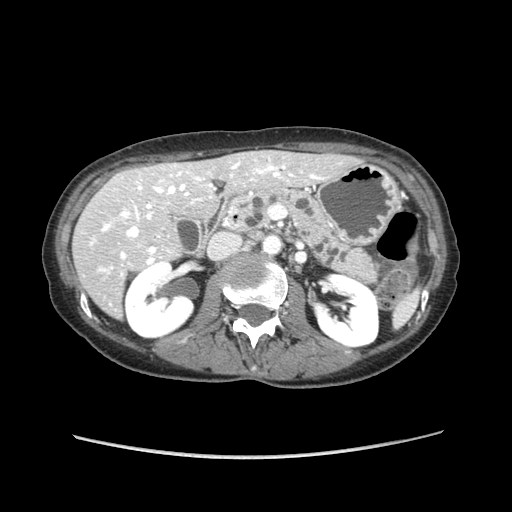 512x512 | CT image
Pancreas at rect(227, 188, 375, 282).